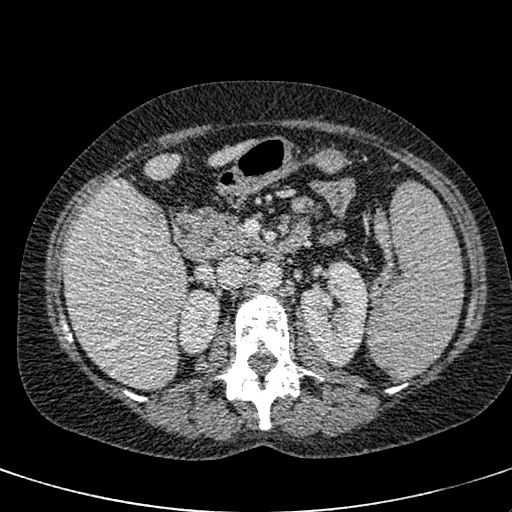 CT slice | 512x512 px
{"liver_lesion": ["<bbox>140, 200, 167, 233</bbox>"], "kidney": ["<bbox>301, 262, 367, 365</bbox>", "<bbox>179, 290, 218, 348</bbox>"], "liver": ["<bbox>66, 180, 187, 388</bbox>", "<bbox>145, 153, 181, 178</bbox>", "<bbox>208, 140, 260, 167</bbox>"]}